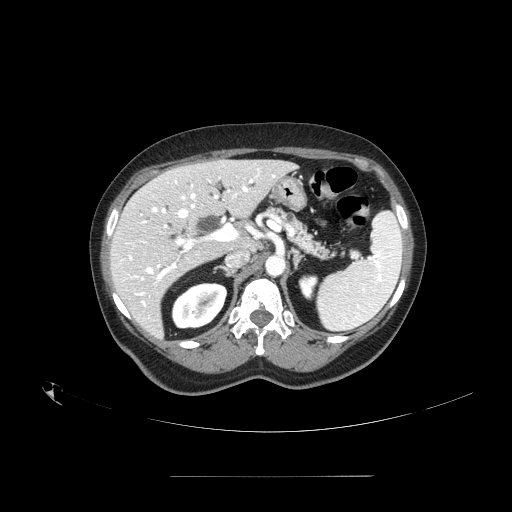 CT scan slice. 512x512 px.
pancreas: [267,208,344,260]